CT | Slice 177 of 260
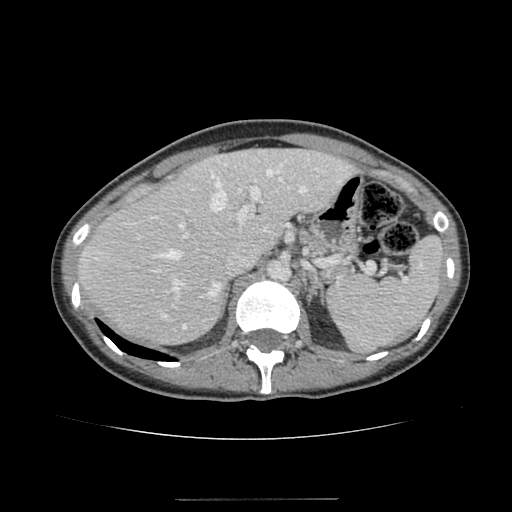 liver:
  - (79,149,358,345)